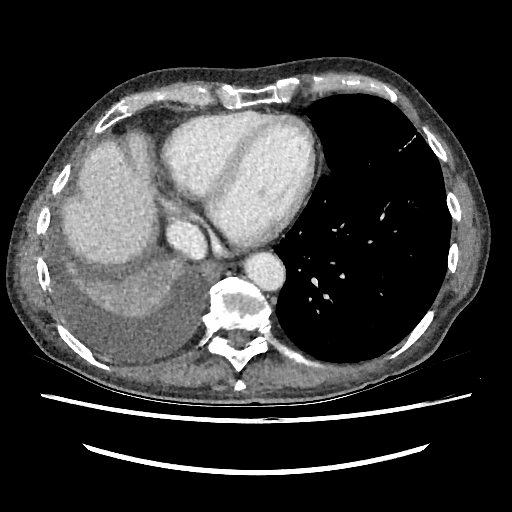 CT scan slice.
The liver is at (63,134,153,263).